Head; Slice 77/155; 240x240 px
FLAIR magnetic resonance.
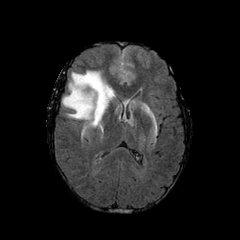
T1-weighted MR image.
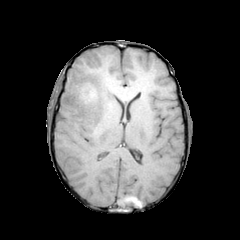
Post-contrast T1-weighted MR image.
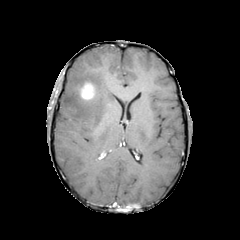
T2-weighted MR image.
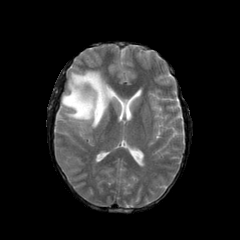
The edema is at region(62, 70, 115, 128). The enhancing tumor lies within region(80, 83, 94, 100).